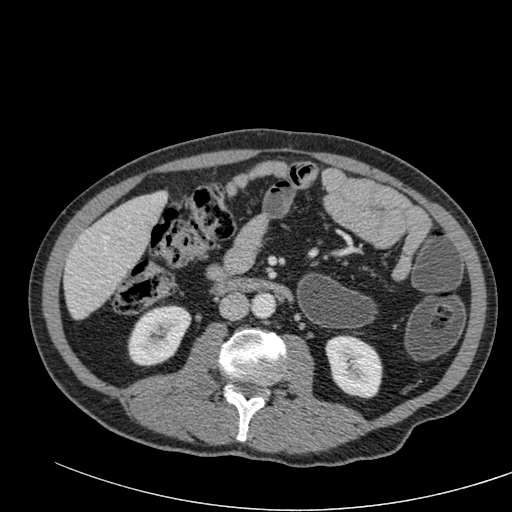 CT slice. kidney: <bbox>326, 337, 381, 397</bbox>, <bbox>129, 306, 190, 364</bbox> | liver: <bbox>64, 192, 165, 318</bbox>